CT; Slice 100 of 188 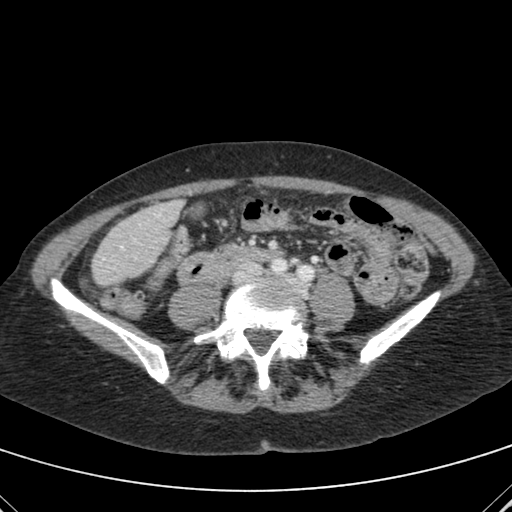

The liver is located at box(92, 200, 182, 283).